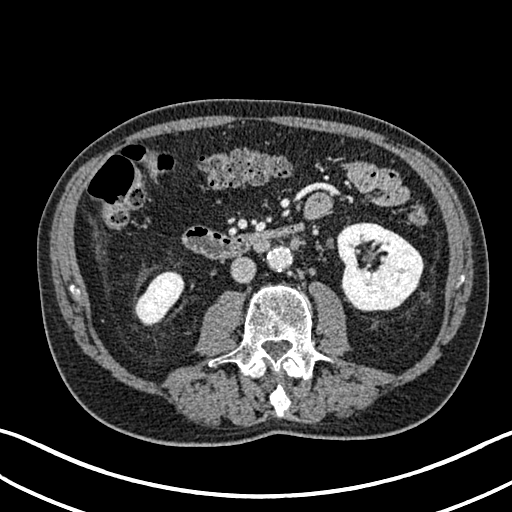 CT image

kidney:
  - [x1=338, y1=223, x2=422, y2=310]
  - [x1=136, y1=272, x2=183, y2=323]